Brain; Slice 75 of 155
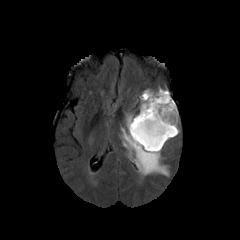
FLAIR MR image.
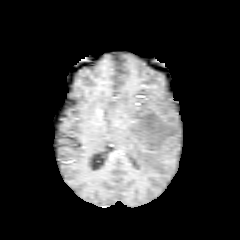
T1-weighted MRI.
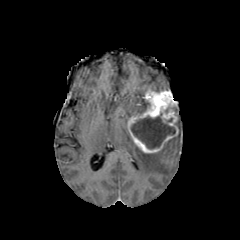
Post-contrast T1-weighted MR image.
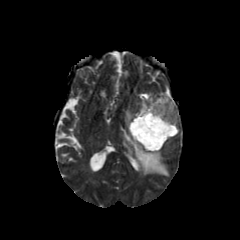
T2-weighted magnetic resonance.
{"non-enhancing_tumor_core": ["<bbox>131, 116, 175, 148</bbox>"], "enhancing_tumor": ["<bbox>127, 89, 179, 153</bbox>"], "edema": ["<bbox>121, 128, 169, 176</bbox>", "<bbox>136, 90, 146, 113</bbox>"]}